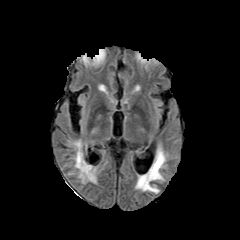
FLAIR MR.
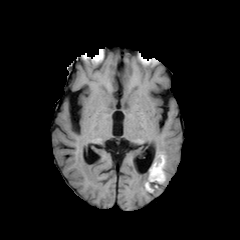
Same slice, T1-weighted MRI.
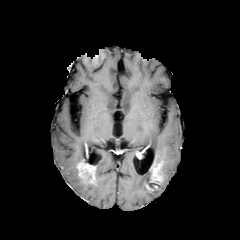
Post-contrast T1-weighted MR.
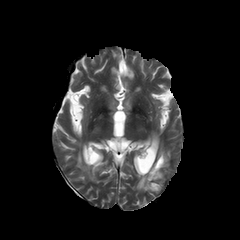
T2-weighted MR.
Head.
3 edema regions appear at bbox(75, 151, 86, 166); bbox(135, 150, 168, 193); bbox(83, 170, 96, 182). 2 enhancing tumor regions are located at bbox(77, 162, 95, 173); bbox(152, 163, 161, 175). The non-enhancing tumor core is at bbox(150, 155, 163, 179).